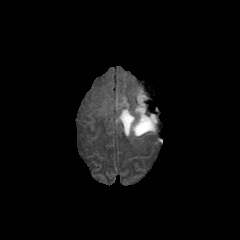
FLAIR magnetic resonance.
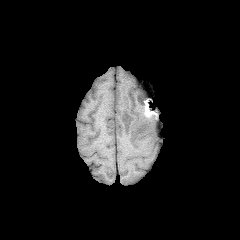
T1-weighted MRI.
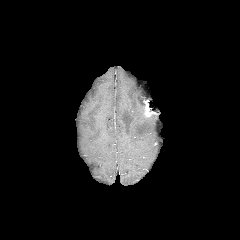
Post-contrast T1-weighted MR of the same slice.
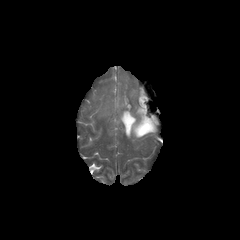
T2-weighted MR image of the same slice.
Head; 240x240 px
Segmented structures:
- non-enhancing tumor core: bbox(136, 117, 153, 133)
- edema: bbox(115, 90, 157, 138)